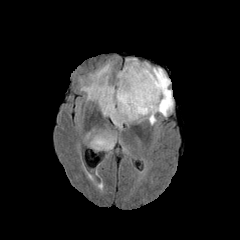
FLAIR MRI.
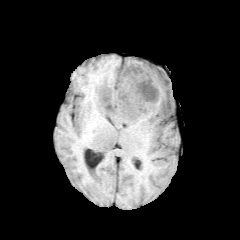
T1-weighted magnetic resonance of the same slice.
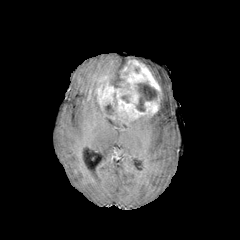
Same slice, post-contrast T1-weighted magnetic resonance.
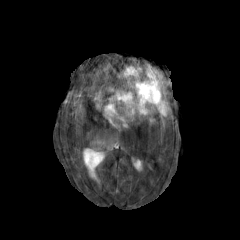
Same slice, T2-weighted magnetic resonance.
4 edema regions are bounded by 90,131,116,150; 126,61,173,127; 112,121,123,130; 80,60,116,111. 3 non-enhancing tumor core regions appear at 120,94,130,102; 135,81,159,112; 104,103,115,116. The enhancing tumor lies within 95,59,160,124.